Slice 39/155
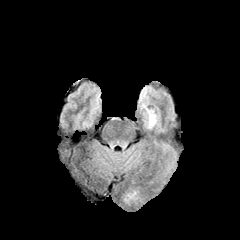
FLAIR MRI.
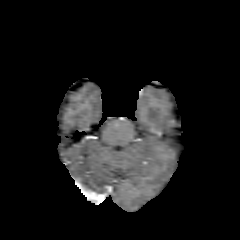
T1-weighted MRI.
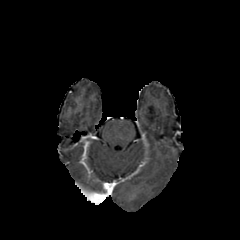
Post-contrast T1-weighted MRI.
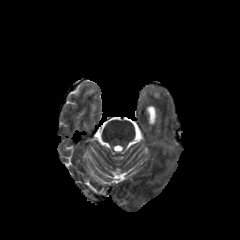
T2-weighted MR image.
The enhancing tumor appears at box=[125, 190, 136, 202].